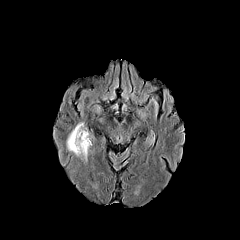
FLAIR MRI.
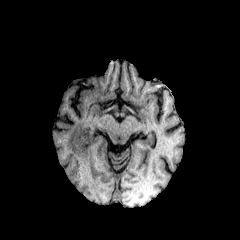
Same slice, T1-weighted MR.
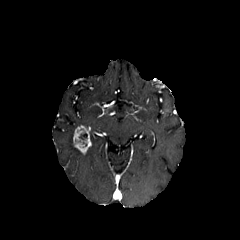
Same slice, post-contrast T1-weighted MRI.
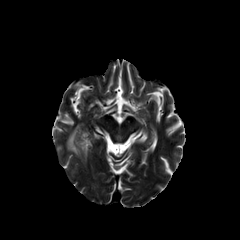
Same slice, T2-weighted MR image.
Brain
The edema is bounded by box=[65, 123, 88, 161]. The enhancing tumor appears at box=[73, 124, 91, 154].